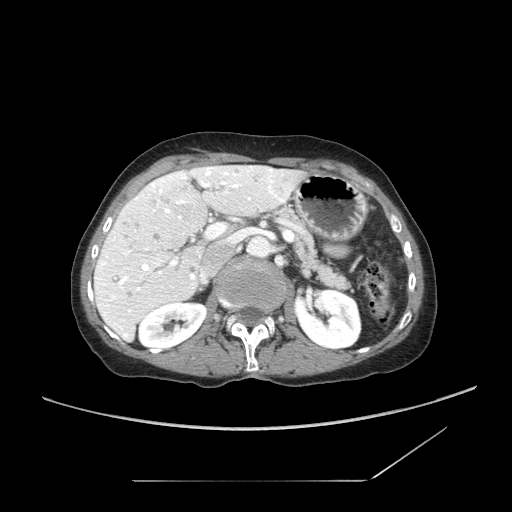
CT slice
Findings:
* pancreas: 275 206 349 289